FLAIR MRI.
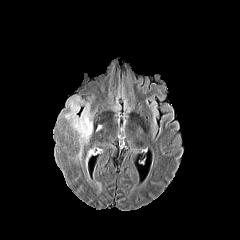
T1-weighted MRI.
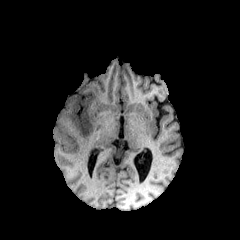
Post-contrast T1-weighted MR.
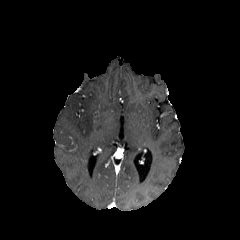
T2-weighted MR.
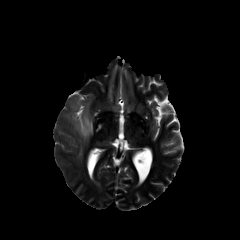
Brain
Edema at x1=72 y1=104 x2=92 y2=140.